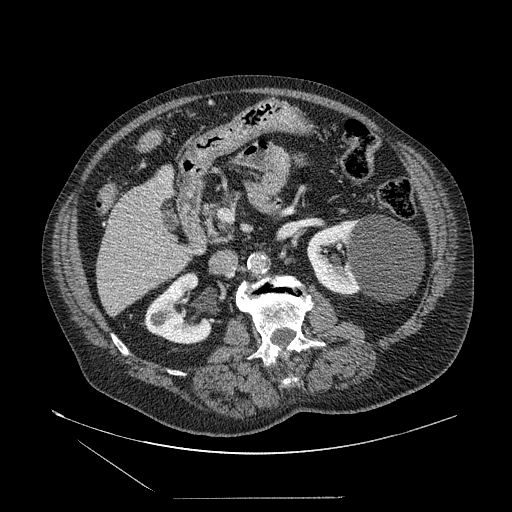

Abdomen | CT slice

Pancreas: bounding box {"x1": 203, "y1": 189, "x2": 242, "y2": 245}.